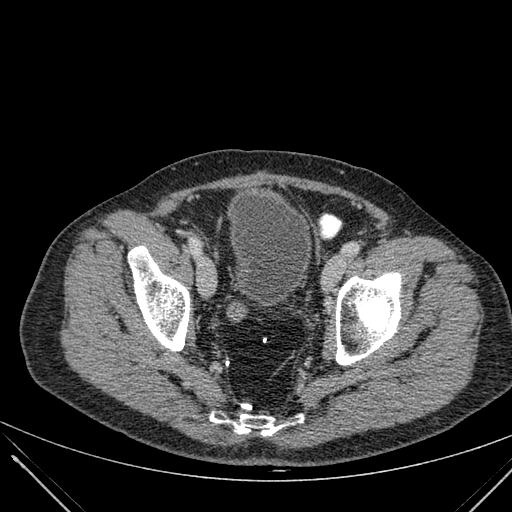

CT slice

• urinary bladder: [230, 195, 311, 302]